FLAIR MRI.
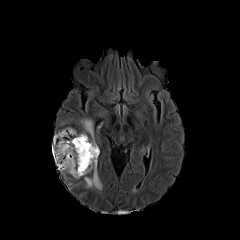
T1-weighted MR.
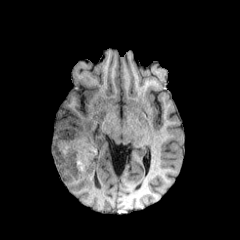
Post-contrast T1-weighted magnetic resonance.
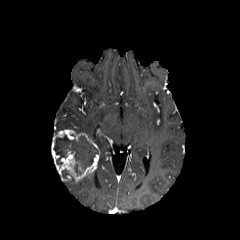
T2-weighted MRI.
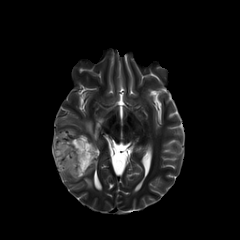
Head, Image size 240x240
2 edema regions are bounded by [x1=81, y1=118, x2=93, y2=139], [x1=84, y1=170, x2=102, y2=192]. 2 enhancing tumor regions are bounded by [x1=56, y1=130, x2=100, y2=180], [x1=52, y1=136, x2=58, y2=162]. The non-enhancing tumor core is located at [x1=54, y1=134, x2=98, y2=175].